FLAIR MR image.
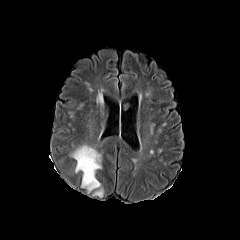
T1-weighted magnetic resonance.
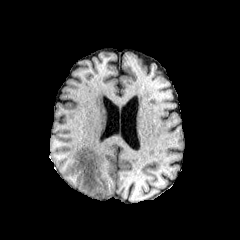
Post-contrast T1-weighted MR image.
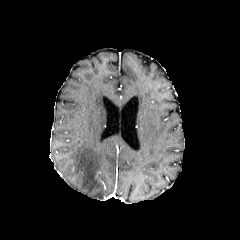
T2-weighted magnetic resonance.
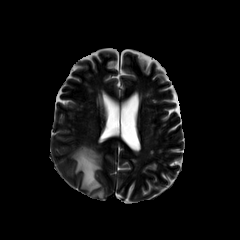
Brain.
The edema appears at bbox=[72, 145, 103, 196].